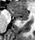
MRI slice | Hippocampus
Posterior hippocampus: bounding box 19 20 24 22.
Anterior hippocampus: bounding box 9 6 28 19.